Head, Slice 108/155
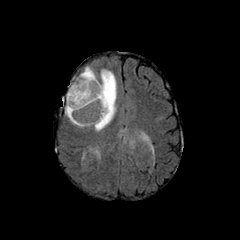
FLAIR MR image.
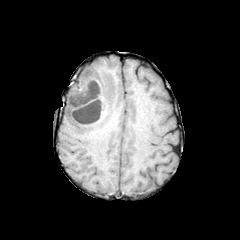
Same slice, T1-weighted MRI.
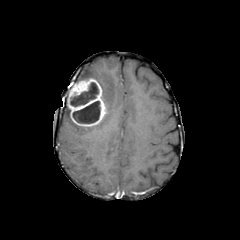
Same slice, post-contrast T1-weighted MR image.
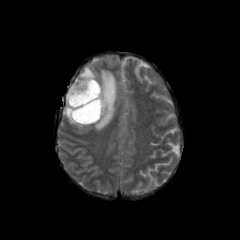
T2-weighted MRI of the same slice.
Enhancing tumor = box=[67, 79, 105, 125].
Non-enhancing tumor core = box=[70, 82, 99, 106]; box=[72, 100, 100, 123].
Edema = box=[65, 107, 90, 127]; box=[74, 67, 117, 131].